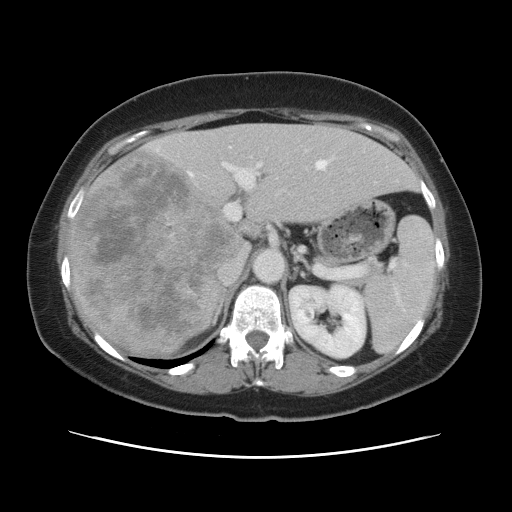 CT. Liver.

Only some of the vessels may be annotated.
Liver tumor: bounding box bbox=[75, 154, 237, 347].
Hepatic vessel: bounding box bbox=[277, 193, 278, 194]; bbox=[189, 172, 191, 175]; bbox=[222, 163, 260, 187]; bbox=[300, 248, 303, 251]; bbox=[219, 257, 243, 284]; bbox=[316, 156, 335, 169]; bbox=[223, 203, 240, 220].